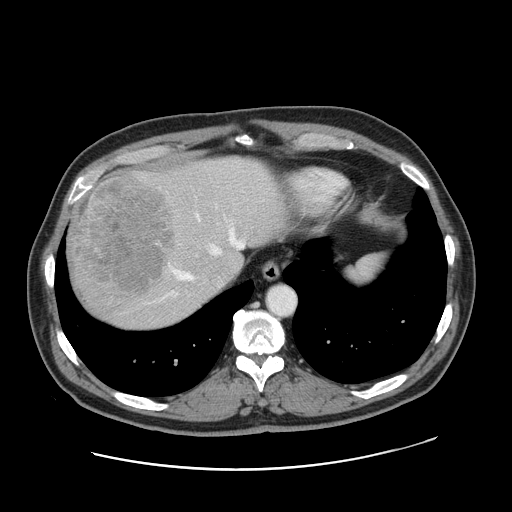 Liver | CT scan slice

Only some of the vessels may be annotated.
hepatic vessel: 240:257:242:264, 155:294:166:301, 197:214:198:218, 150:301:153:301, 209:245:222:253, 170:291:176:294, 229:227:250:249 | liver tumor: 68:173:175:296